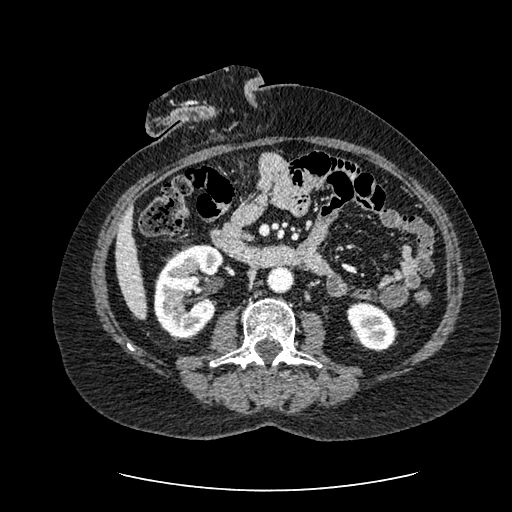 512x512 px. CT image. Liver. Kidney: rect(154, 245, 222, 337); rect(348, 303, 395, 349).
Liver: rect(116, 202, 146, 319).